Slice 44 of 155. Head.
FLAIR magnetic resonance.
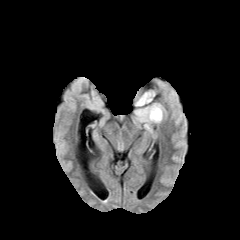
T1-weighted MR.
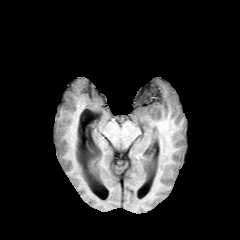
Post-contrast T1-weighted MR.
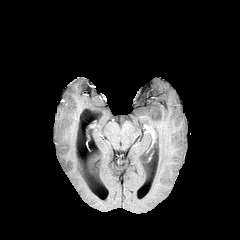
T2-weighted magnetic resonance.
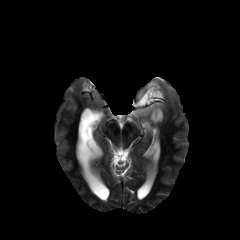
- edema: (133,99,164,124)
- non-enhancing tumor core: (138,86,156,106)